Head, 240x240 px
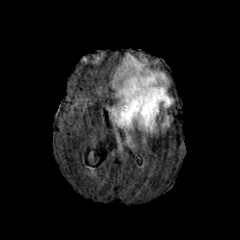
FLAIR MR image.
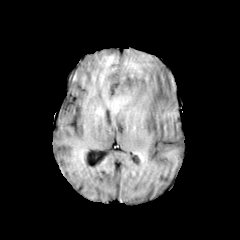
Same slice, T1-weighted MR image.
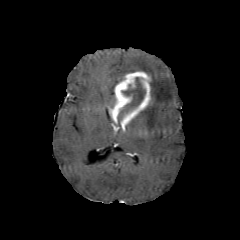
Post-contrast T1-weighted MRI of the same slice.
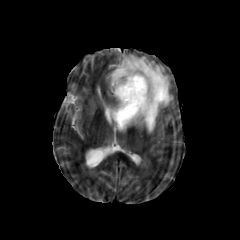
T2-weighted MRI of the same slice.
Findings:
• edema: region(111, 53, 173, 133)
• non-enhancing tumor core: region(117, 77, 145, 123)
• enhancing tumor: region(109, 71, 151, 125)